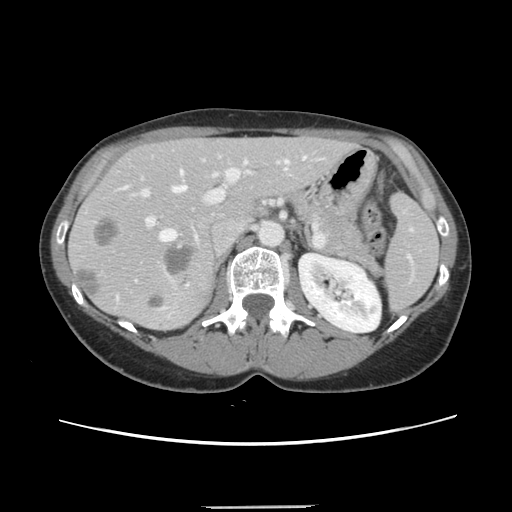

CT slice
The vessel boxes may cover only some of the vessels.
3 liver tumor regions are bounded by [79, 269, 99, 296], [163, 245, 194, 275], [95, 218, 119, 246]. The largest 15 hepatic vessel regions (of 16) are bounded by [139, 190, 148, 196], [213, 173, 216, 175], [302, 156, 305, 158], [172, 185, 185, 191], [121, 186, 127, 188], [194, 235, 196, 239], [282, 160, 287, 163], [116, 295, 117, 299], [159, 229, 175, 240], [180, 169, 182, 173], [204, 189, 223, 202], [146, 216, 153, 225], [247, 171, 249, 173], [243, 159, 246, 164], [225, 168, 239, 181].